Computed tomography.

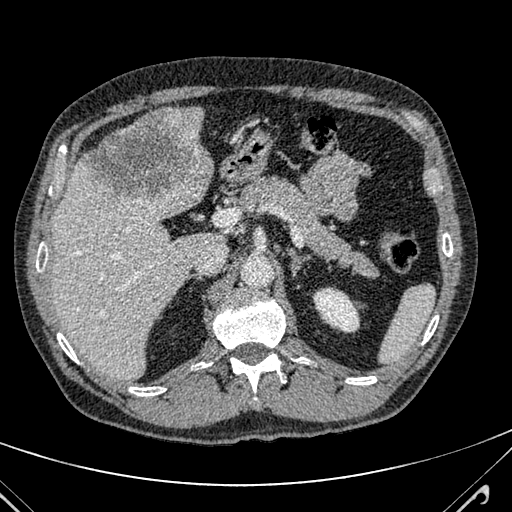

Liver lesion = 77, 109, 210, 205.
Liver = 165, 108, 203, 146; 50, 162, 223, 379.